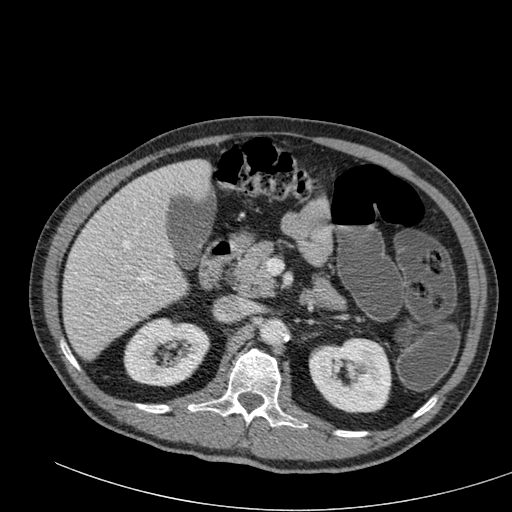

512x512; CT

liver:
  - rect(63, 160, 210, 358)
kidney:
  - rect(125, 319, 208, 385)
  - rect(310, 339, 390, 411)